Slice 76 of 155; Field of view 240 mm wide, 1.00 mm slice spacing
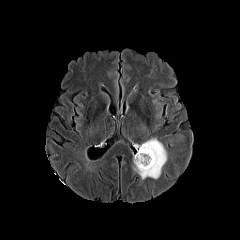
FLAIR MRI.
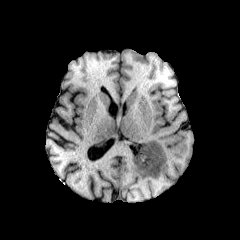
Same slice, T1-weighted MRI.
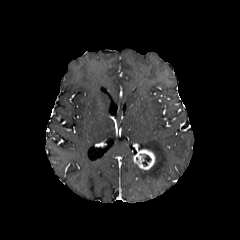
Post-contrast T1-weighted magnetic resonance of the same slice.
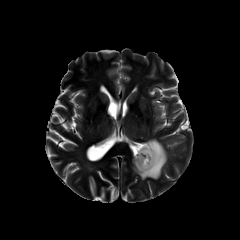
T2-weighted MR of the same slice.
{"edema": [{"x1": 134, "y1": 139, "x2": 167, "y2": 179}], "non-enhancing_tumor_core": [{"x1": 139, "y1": 153, "x2": 151, "y2": 166}], "enhancing_tumor": [{"x1": 134, "y1": 149, "x2": 154, "y2": 169}]}